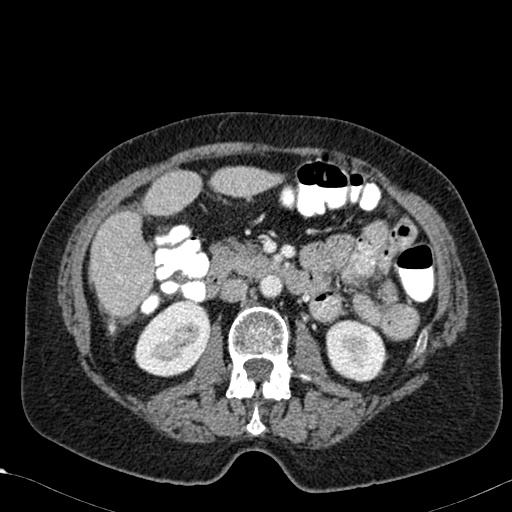

CT slice, Liver

liver: rect(91, 211, 152, 315); rect(142, 171, 200, 215); rect(211, 167, 281, 196) | kidney: rect(326, 321, 384, 380); rect(135, 298, 210, 376)